Slice 6 of 38, Medial temporal lobe, 38x50 px, MRI slice

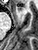
The anterior hippocampus is located at box(18, 7, 21, 10).